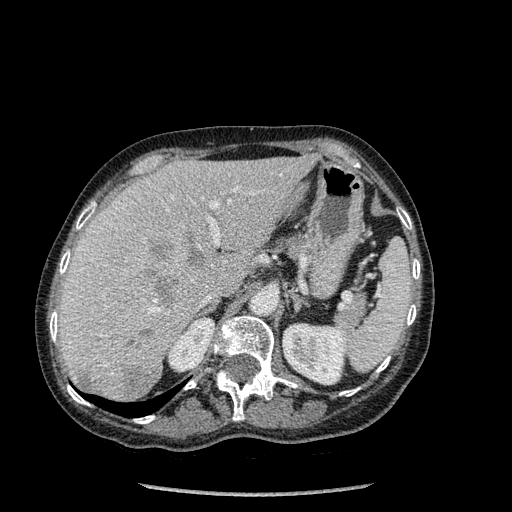

512x512, CT slice
<segmentation>
  <hepatic_lesion>{"x1": 148, "y1": 239, "x2": 173, "y2": 257}, {"x1": 157, "y1": 278, "x2": 177, "y2": 305}, {"x1": 140, "y1": 329, "x2": 154, "y2": 337}, {"x1": 142, "y1": 266, "x2": 157, "y2": 276}, {"x1": 121, "y1": 364, "x2": 157, "y2": 398}, {"x1": 76, "y1": 370, "x2": 101, "y2": 393}, {"x1": 187, "y1": 230, "x2": 204, "y2": 266}</hepatic_lesion>
  <kidney>{"x1": 169, "y1": 318, "x2": 213, "y2": 371}, {"x1": 283, "y1": 324, "x2": 349, "y2": 384}</kidney>
  <liver>{"x1": 60, "y1": 154, "x2": 318, "y2": 401}</liver>
  <bone>{"x1": 397, "y1": 207, "x2": 411, "y2": 229}, {"x1": 184, "y1": 378, "x2": 197, "y2": 389}, {"x1": 59, "y1": 250, "x2": 70, "y2": 274}, {"x1": 406, "y1": 305, "x2": 416, "y2": 325}, {"x1": 50, "y1": 310, "x2": 58, "y2": 341}, {"x1": 76, "y1": 204, "x2": 94, "y2": 229}, {"x1": 213, "y1": 316, "x2": 297, "y2": 420}, {"x1": 376, "y1": 356, "x2": 390, "y2": 372}, {"x1": 339, "y1": 387, "x2": 360, "y2": 396}, {"x1": 67, "y1": 385, "x2": 89, "y2": 406}, {"x1": 412, "y1": 259, "x2": 420, "y2": 279}, {"x1": 134, "y1": 415, "x2": 155, "y2": 423}</bone>
  <lung>{"x1": 84, "y1": 386, "x2": 180, "y2": 417}</lung>
</segmentation>